Brain; Image size 240x240; Slice index 73
FLAIR MRI.
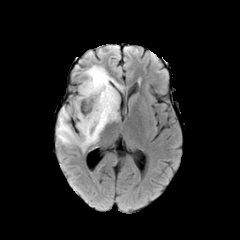
T1-weighted MRI.
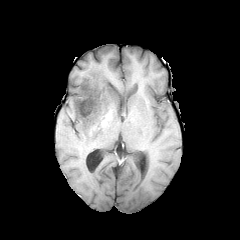
Post-contrast T1-weighted MR.
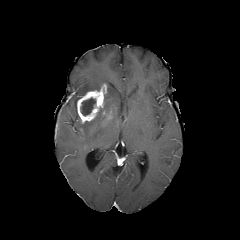
T2-weighted MR image.
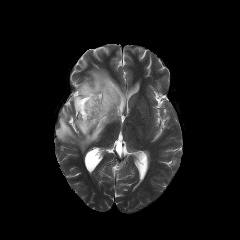
The enhancing tumor appears at 77 83 107 123. 2 edema regions are bounded by 78 65 123 91, 56 88 119 151. 2 non-enhancing tumor core regions are bounded by 80 98 95 115, 74 81 112 129.